Slice 38/155; Field of view 240 mm wide, 1.00 mm slice spacing
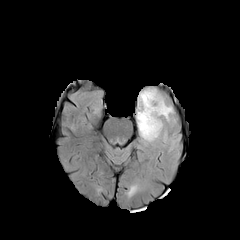
FLAIR MR.
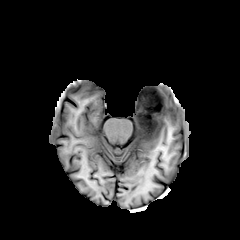
Same slice, T1-weighted magnetic resonance.
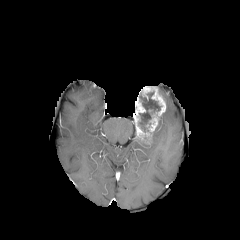
Same slice, post-contrast T1-weighted MR.
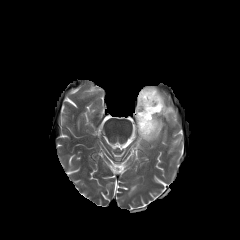
Same slice, T2-weighted MRI.
enhancing tumor: bbox(135, 86, 166, 139) | edema: bbox(162, 103, 174, 122); bbox(146, 120, 163, 141) | non-enhancing tumor core: bbox(138, 92, 160, 132)